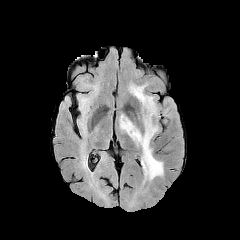
FLAIR MRI.
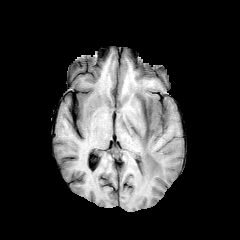
Same slice, T1-weighted magnetic resonance.
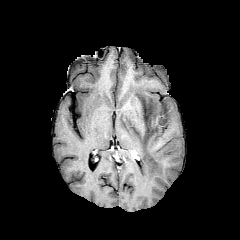
Same slice, post-contrast T1-weighted MRI.
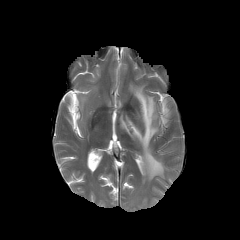
Same slice, T2-weighted MR.
240x240 px; Head
Non-enhancing tumor core — [142,102,151,131].
Edema — [119,84,168,183].